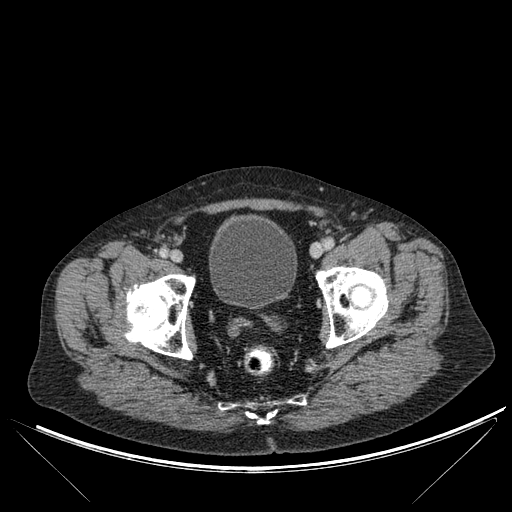 Image size 512x512; CT scan slice
<segmentation>
  <bone>123:274:194:359, 219:405:233:409, 245:402:277:423, 316:267:387:348</bone>
  <urinary_bladder>209:214:296:307</urinary_bladder>
</segmentation>